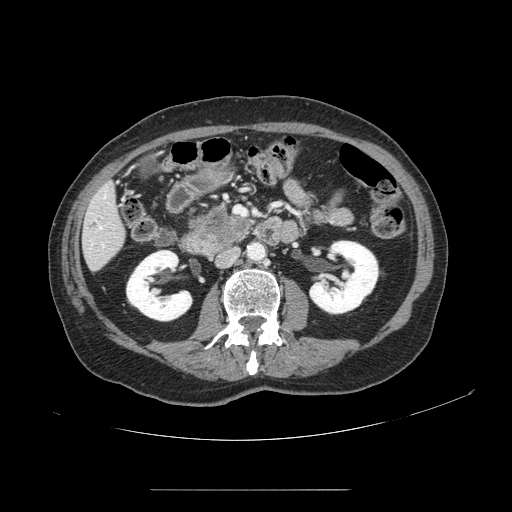 Abdomen, 512x512, CT scan slice

Pancreas: bounding box (left=192, top=205, right=250, bottom=250).
Pancreatic tumor: bounding box (left=201, top=210, right=248, bottom=241).